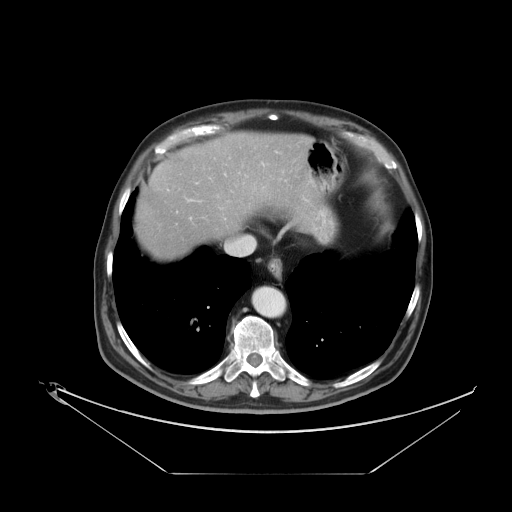

Liver; CT scan slice; 512x512
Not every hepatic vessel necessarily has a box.
Hepatic vessel = rect(189, 200, 193, 200); rect(261, 163, 263, 164); rect(225, 236, 249, 250).